MR image 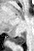

Posterior hippocampus — x1=9 y1=33 x2=25 y2=45.